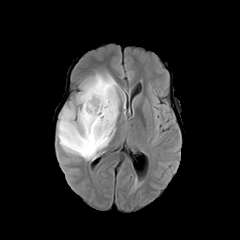
FLAIR MRI.
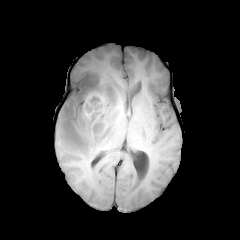
T1-weighted MRI.
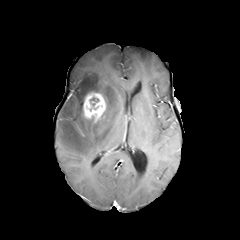
Same slice, post-contrast T1-weighted MR image.
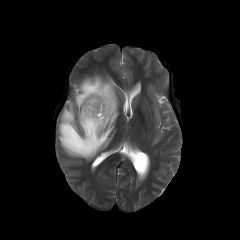
T2-weighted magnetic resonance of the same slice.
Brain; Image size 240x240
The edema is located at (left=56, top=73, right=125, bottom=160). The enhancing tumor lies within (left=84, top=93, right=105, bottom=121). The non-enhancing tumor core is at (left=89, top=93, right=99, bottom=111).